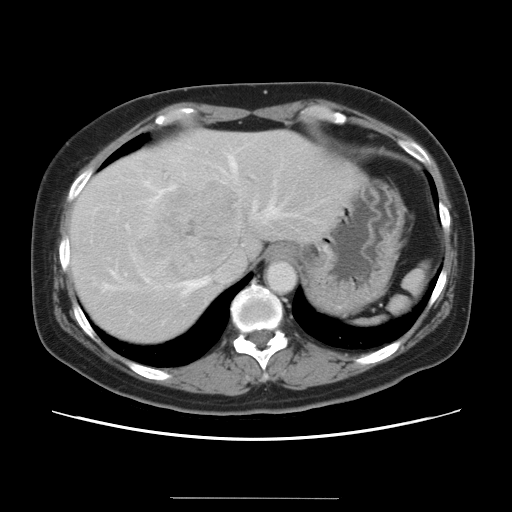

Abdomen, 512x512 px, CT image
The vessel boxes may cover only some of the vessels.
<segmentation>
  <liver_tumor>left=134, top=181, right=239, bottom=279</liver_tumor>
  <hepatic_vessel>left=182, top=277, right=209, bottom=295; left=263, top=200, right=290, bottom=223; left=220, top=169, right=225, bottom=174; left=124, top=274, right=126, bottom=275; left=101, top=284, right=111, bottom=291; left=145, top=181, right=149, bottom=187; left=150, top=190, right=164, bottom=202; left=167, top=186, right=174, bottom=190; left=110, top=270, right=115, bottom=274; left=141, top=274, right=148, bottom=282; left=125, top=224, right=128, bottom=229; left=252, top=202, right=256, bottom=213; left=131, top=254, right=134, bottom=257; left=227, top=155, right=235, bottom=174; left=185, top=146, right=190, bottom=148</hepatic_vessel>
</segmentation>